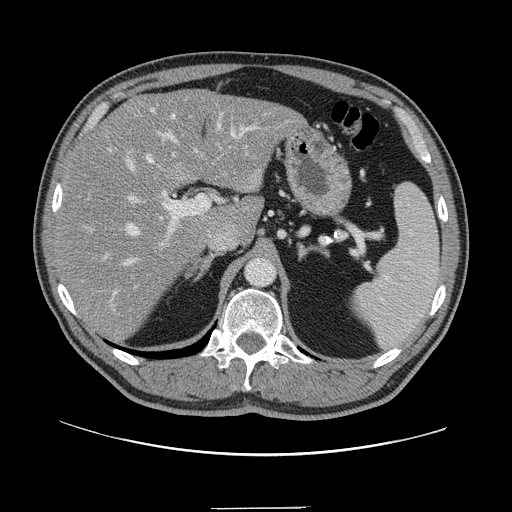
Image size 512x512, Computed tomography, Abdomen

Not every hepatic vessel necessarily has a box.
The largest 15 hepatic vessel regions (of 21) appear at 218 122 220 128, 160 132 175 140, 164 195 218 233, 108 148 111 150, 160 242 168 246, 127 160 134 169, 164 192 167 199, 232 126 258 137, 147 155 152 162, 122 259 136 265, 151 109 154 112, 220 113 223 117, 129 196 137 202, 124 225 138 235, 113 290 117 297.